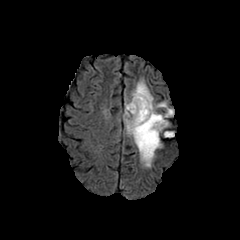
FLAIR MRI.
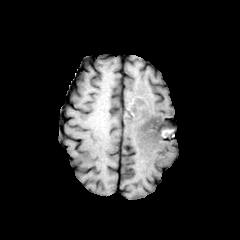
T1-weighted magnetic resonance of the same slice.
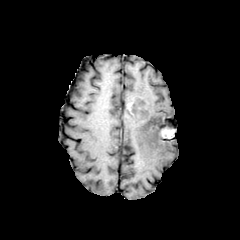
Same slice, post-contrast T1-weighted MRI.
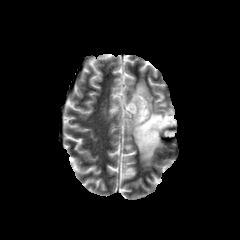
T2-weighted MRI.
Image size 240x240, Head
* edema: (123, 80, 175, 166)
* non-enhancing tumor core: (142, 116, 169, 143)